CT image | Slice 64/366

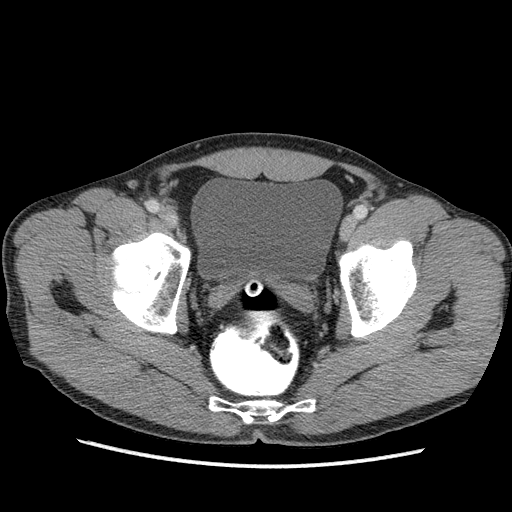

The urinary bladder lies within 191,178,342,284.